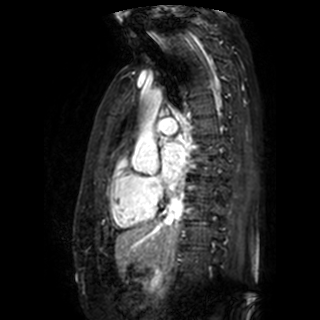
MR.
<segmentation>
  <left_atrium>left=162, top=142, right=188, bottom=180</left_atrium>
</segmentation>